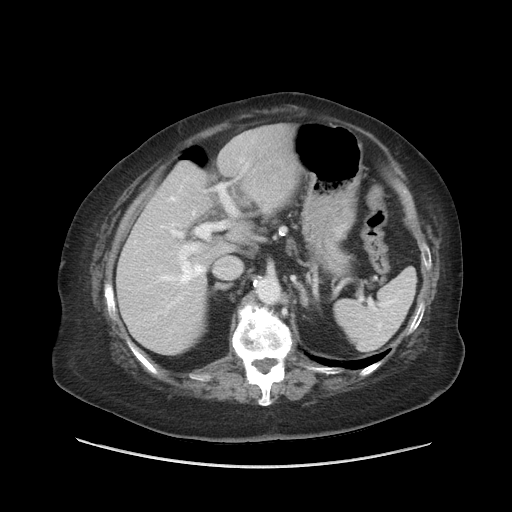

512x512 px | CT slice | Liver

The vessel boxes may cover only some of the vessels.
Annotated regions:
- hepatic vessel: [184, 266, 189, 270], [165, 225, 182, 236], [217, 185, 233, 208]